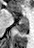 MRI

2 anterior hippocampus regions are bounded by x1=19, y1=17, x2=26, y2=20; x1=12, y1=12, x2=15, y2=17. The posterior hippocampus is bounded by x1=15, y1=21, x2=27, y2=33.